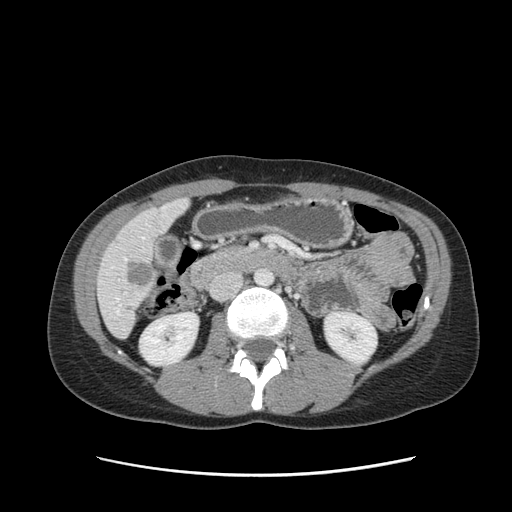 CT slice.

The pancreas is at l=222, t=248, r=243, b=260.